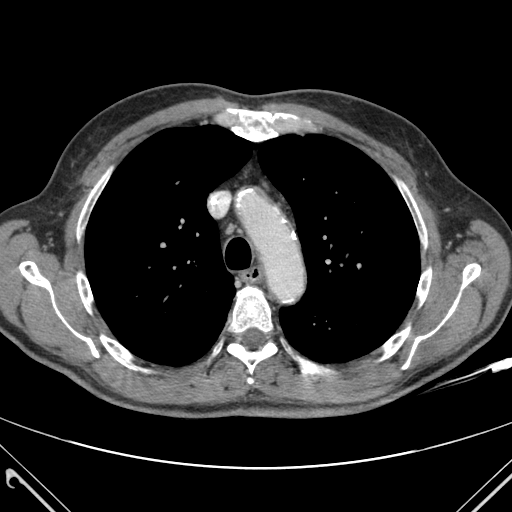

Chest; CT slice; 512x512 px
Bone: box=[77, 170, 109, 238]; box=[402, 294, 460, 368]; box=[227, 343, 276, 373]; box=[231, 287, 272, 332]; box=[226, 109, 297, 141]; box=[461, 264, 480, 288]; box=[77, 273, 92, 313]; box=[417, 268, 431, 305]; box=[401, 182, 426, 247]; box=[299, 358, 321, 373]; box=[19, 261, 98, 357]; box=[381, 327, 409, 359]; box=[100, 335, 138, 369].
Lung: box=[258, 134, 419, 362]; box=[85, 125, 252, 366].